512x512 px; Field of view 335 mm wide, 1.00 mm slice spacing; CT

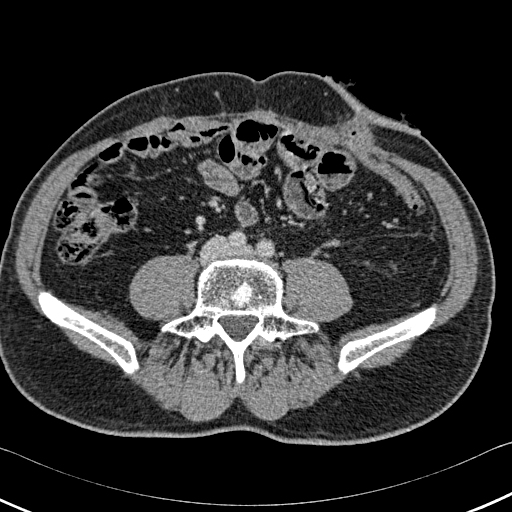
bone:
  - (161,259,319,383)
  - (39,293,138,372)
  - (338,308,434,373)